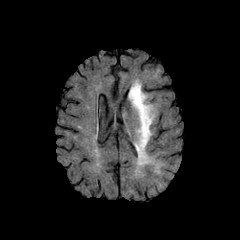
FLAIR magnetic resonance.
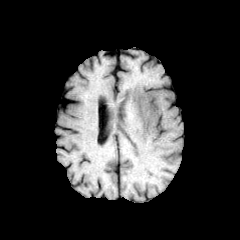
T1-weighted MRI.
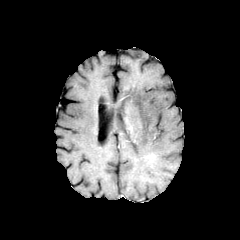
Same slice, post-contrast T1-weighted magnetic resonance.
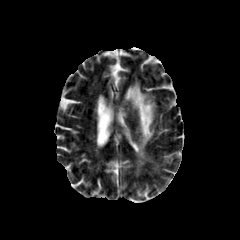
T2-weighted magnetic resonance.
{"edema": ["<bbox>128, 81, 157, 165</bbox>"]}